Computed tomography | Image size 512x512 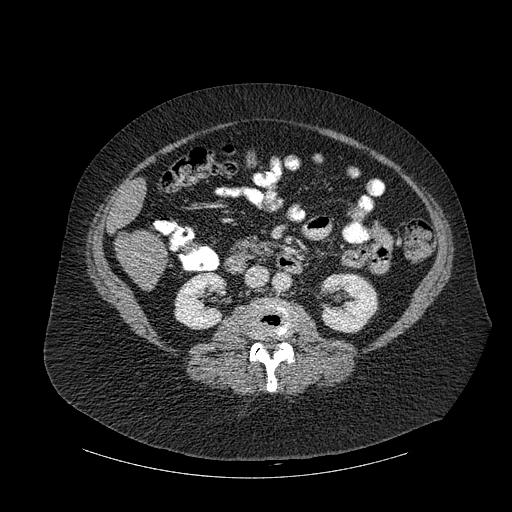 liver:
  - left=108, top=178, right=146, bottom=232
  - left=115, top=230, right=167, bottom=290
kidney:
  - left=175, top=273, right=223, bottom=328
  - left=322, top=274, right=376, bottom=332
bone:
  - left=250, top=342, right=294, bottom=391
  - left=248, top=301, right=295, bottom=338